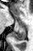

MRI slice; Image size 33x51
Posterior hippocampus — box(11, 28, 25, 41).